Slice 53 of 155; Field of view 240 mm wide, 1.00 mm slice spacing
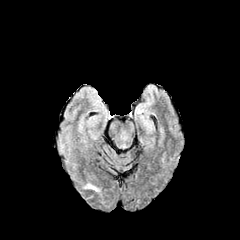
FLAIR MRI.
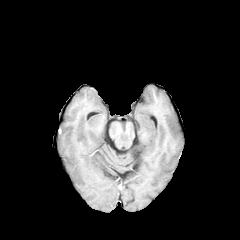
T1-weighted MRI.
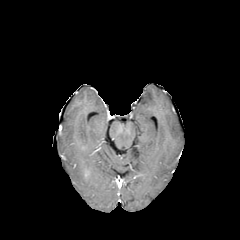
Post-contrast T1-weighted MR.
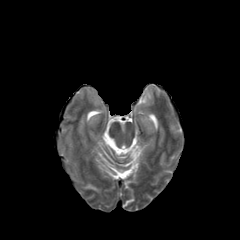
T2-weighted MRI of the same slice.
The edema is at 83,183,100,191.